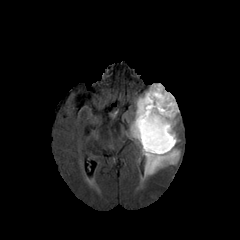
FLAIR MR image.
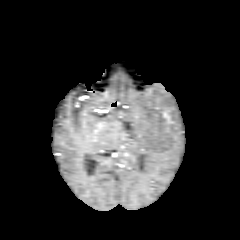
T1-weighted MR image.
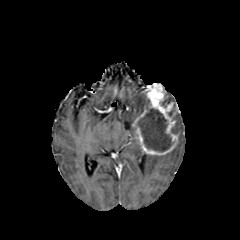
Post-contrast T1-weighted MR of the same slice.
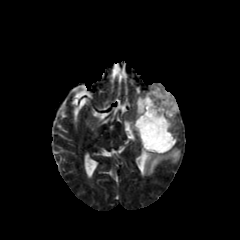
Same slice, T2-weighted MR image.
Edema — (x1=142, y1=148, x2=180, y2=179), (x1=130, y1=95, x2=145, y2=124).
Non-enhancing tumor core — (x1=138, y1=98, x2=173, y2=151).
Enhancing tumor — (x1=130, y1=83, x2=179, y2=155).